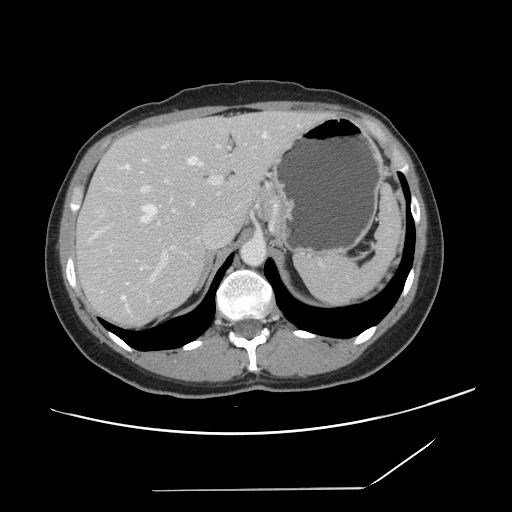
CT slice; Liver; Image size 512x512
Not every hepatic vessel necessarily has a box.
<segmentation partial="true">
  <hepatic_vessel shown="15" total="19">(144,159,146,161), (262,132,266,136), (123,165,128,168), (188,157,202,164), (140,266,148,269), (121,296,125,300), (191,202,193,204), (170,246,173,248), (162,145,166,148), (209,177,221,184), (141,186,149,192), (89,231,97,240), (150,252,166,280), (141,205,156,222), (126,304,129,312)</hepatic_vessel>
</segmentation>